CT scan slice; 512x512

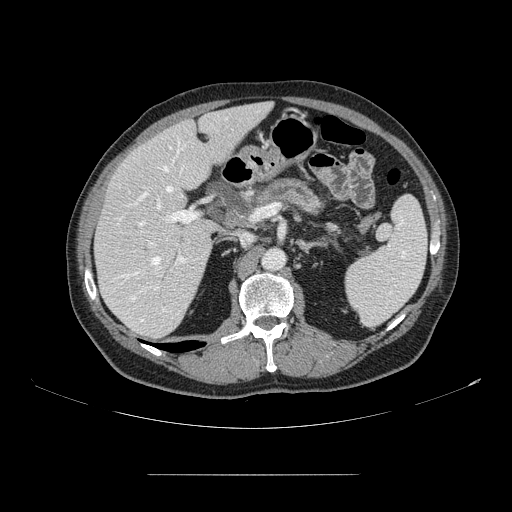

Annotated regions:
• pancreas: (left=252, top=176, right=325, bottom=216), (left=326, top=222, right=340, bottom=235)